CT slice. Slice 59/111.

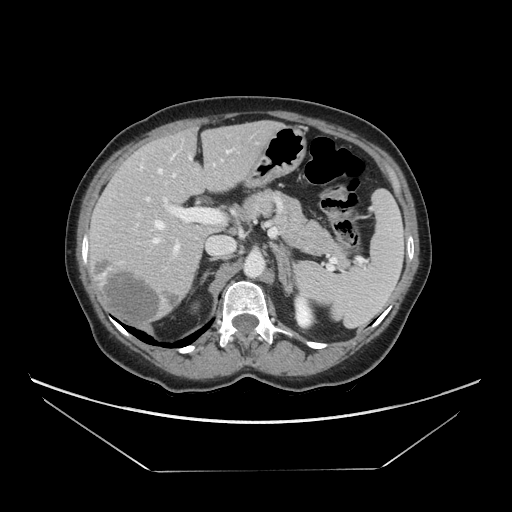
The pancreas appears at [x1=238, y1=190, x2=348, y2=265].